CT scan slice. Abdomen.
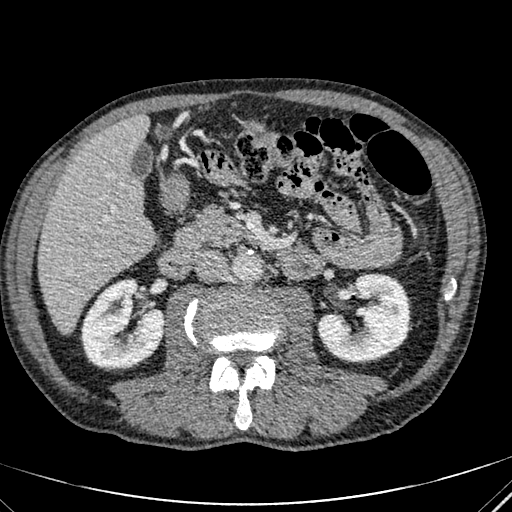
Annotated regions:
* liver: <bbox>39, 114, 152, 333</bbox>
* kidney: <bbox>82, 281, 163, 366</bbox>, <bbox>319, 275, 408, 360</bbox>